Slice 22 of 40 | 36x50 px | MR | Hippocampus

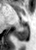
posterior_hippocampus:
  - (left=16, top=26, right=29, bottom=40)